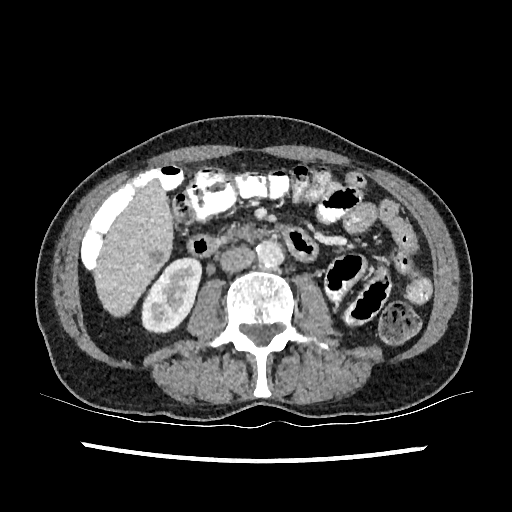

CT scan slice

Annotated regions:
• liver lesion: l=149, t=250, r=163, b=263
• liver: l=96, t=178, r=171, b=315
• kidney: l=142, t=258, r=201, b=331